Slice 60 of 155
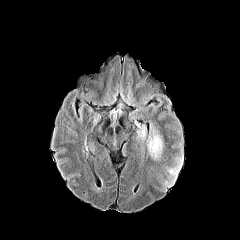
FLAIR MR.
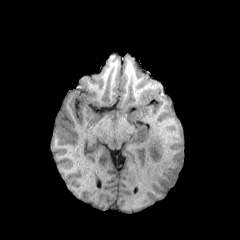
T1-weighted magnetic resonance.
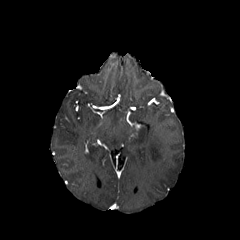
Same slice, post-contrast T1-weighted MR image.
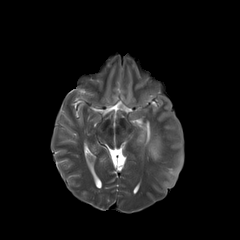
T2-weighted MR image.
2 edema regions are bounded by left=146, top=123, right=163, bottom=162; left=166, top=156, right=182, bottom=176.